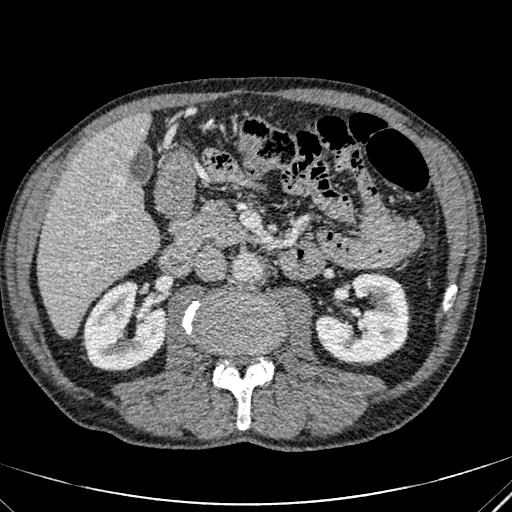

512x512 | CT

{
  "liver": [
    "l=38, t=112, r=158, b=337"
  ],
  "kidney": [
    "l=85, t=283, r=164, b=368",
    "l=317, t=274, r=407, b=361"
  ]
}